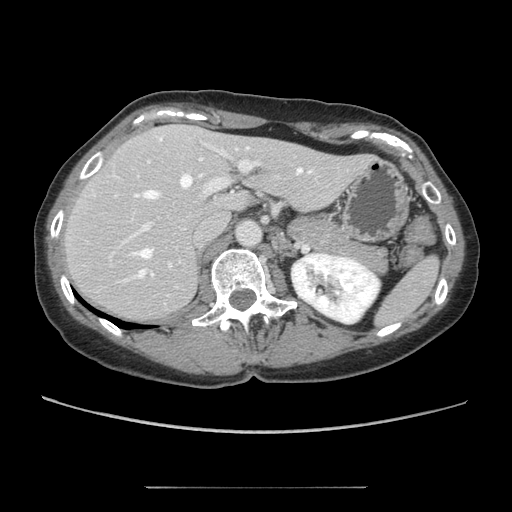

CT scan slice

pancreas: (287, 211, 352, 255)